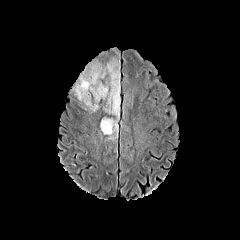
FLAIR magnetic resonance.
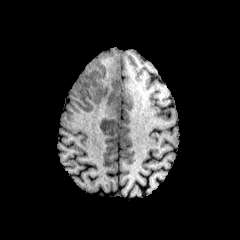
Same slice, T1-weighted magnetic resonance.
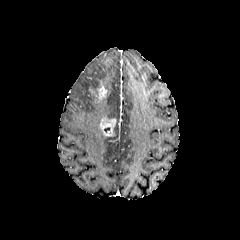
Same slice, post-contrast T1-weighted MR.
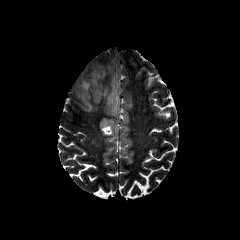
Same slice, T2-weighted MR image.
Brain
Annotated regions:
- enhancing tumor: bbox(99, 118, 116, 136); bbox(97, 82, 107, 102)
- edema: bbox(74, 63, 105, 110); bbox(105, 65, 120, 140)